FLAIR MR image.
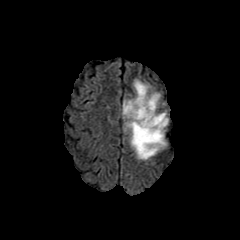
T1-weighted MR image.
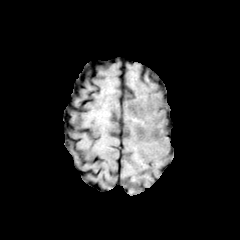
Post-contrast T1-weighted MRI.
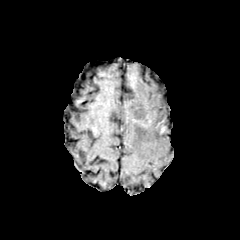
T2-weighted MR.
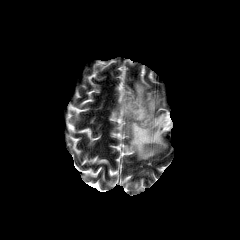
{"non-enhancing_tumor_core": ["[x1=155, y1=117, x2=167, y2=128]", "[x1=141, y1=114, x2=154, y2=127]", "[x1=124, y1=100, x2=132, y2=117]"], "edema": ["[x1=122, y1=80, x2=169, y2=160]"]}